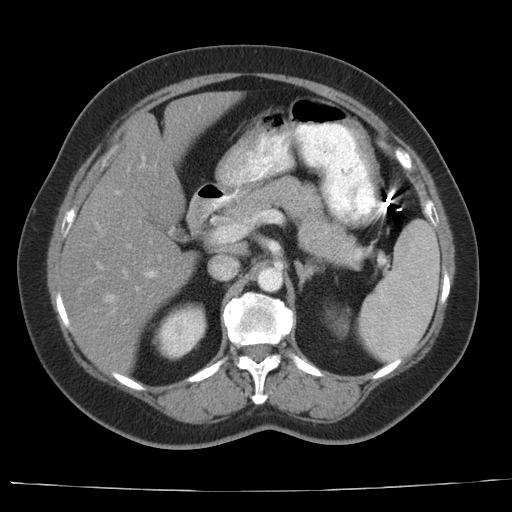
CT, Liver
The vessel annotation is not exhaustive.
6 hepatic vessel regions appear at bbox=[98, 265, 100, 267]; bbox=[116, 191, 118, 193]; bbox=[136, 287, 137, 289]; bbox=[106, 295, 113, 301]; bbox=[112, 309, 114, 311]; bbox=[147, 272, 153, 276].